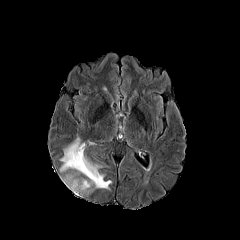
FLAIR MRI.
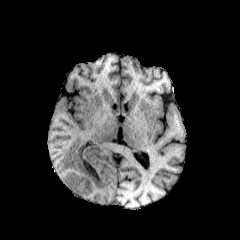
T1-weighted MR image of the same slice.
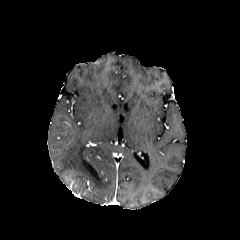
Same slice, post-contrast T1-weighted magnetic resonance.
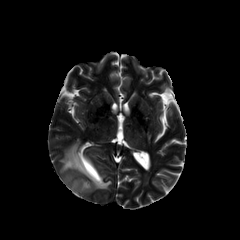
T2-weighted MRI.
Edema = (59, 139, 111, 190), (72, 180, 81, 192).